T2-weighted MR image.
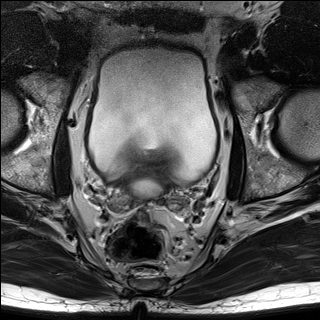
ADC MRI.
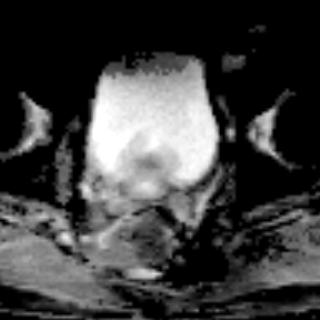
320x320 px
Prostate transition zone = rect(128, 130, 168, 174).